CT slice, Slice 77 of 120, Field of view 370x370 mm
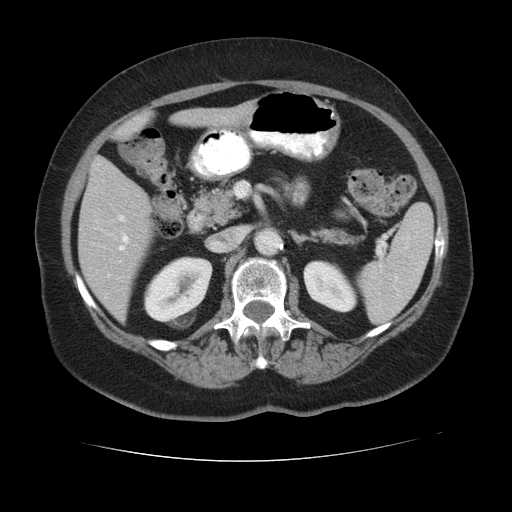
{
  "pancreas": [
    "(left=197, top=187, right=240, bottom=225)",
    "(left=313, top=228, right=351, bottom=244)"
  ]
}